CT slice; Pelvis; Slice 132 of 908
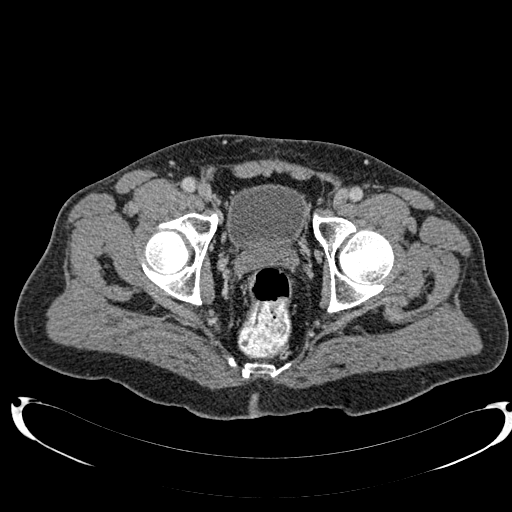
Urinary bladder at {"x1": 227, "y1": 184, "x2": 308, "y2": 258}.